Slice 62/432. Pelvis. CT.
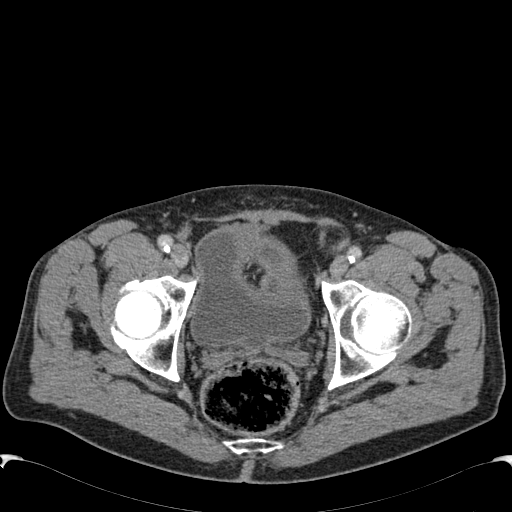
<segmentation>
  <urinary_bladder>rect(190, 224, 311, 348)</urinary_bladder>
</segmentation>